Slice index 40 | CT
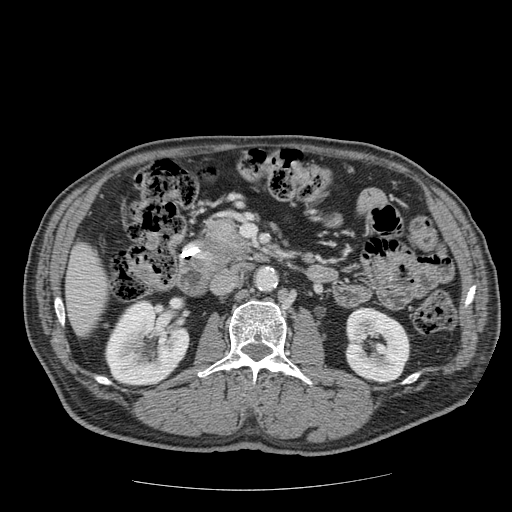
{
  "pancreas": [
    "[187, 222, 242, 269]",
    "[219, 214, 244, 237]"
  ],
  "pancreatic_tumor": [
    "[199, 215, 253, 261]"
  ]
}